CT image | Field of view 485 mm wide, 2.50 mm slice spacing

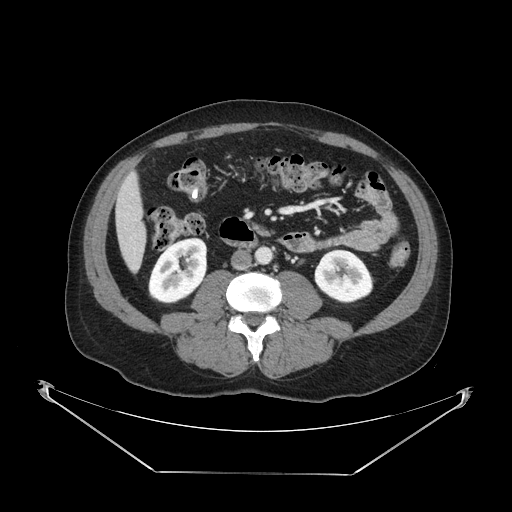 <segmentation>
  <pancreas>{"x1": 251, "y1": 222, "x2": 272, "y2": 235}</pancreas>
</segmentation>